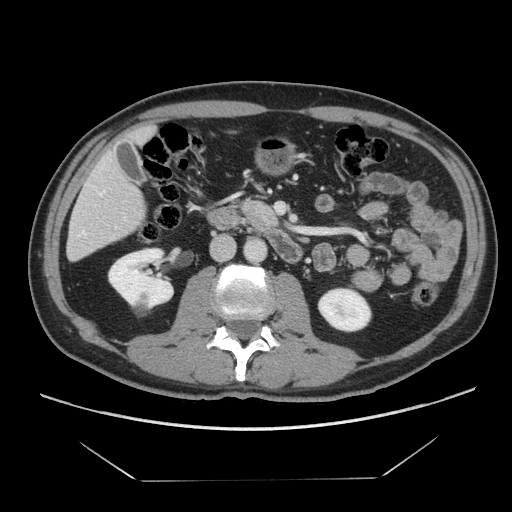 512x512; CT image
The pancreas is at 239 201 276 229.